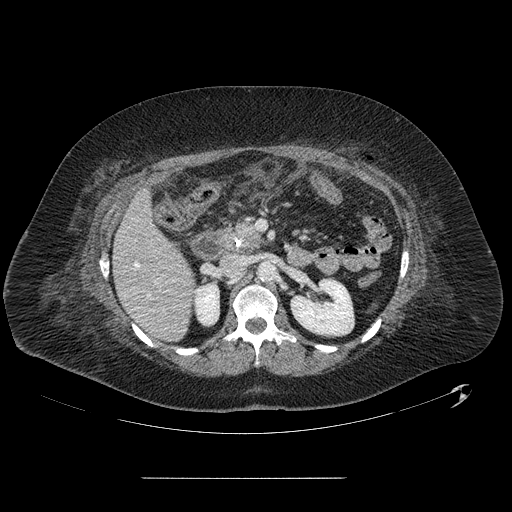 Computed tomography, Abdomen

The pancreatic tumor is bounded by (x1=238, y1=226, x2=256, y2=239). The pancreas appears at (x1=222, y1=222, x2=261, y2=252).